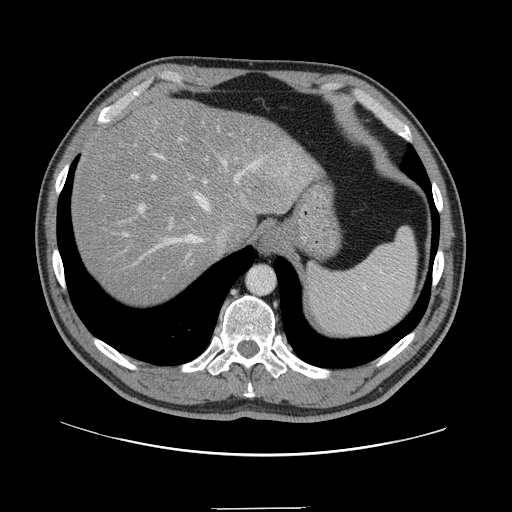

CT slice
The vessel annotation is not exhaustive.
liver_tumor:
  - region(260, 198, 267, 205)
hepatic_vessel:
  - region(206, 158, 208, 159)
  - region(195, 194, 209, 210)
  - region(234, 172, 243, 182)
  - region(152, 176, 155, 178)
  - region(179, 139, 181, 141)
  - region(139, 205, 144, 212)
  - region(203, 180, 206, 183)
  - region(220, 159, 226, 165)
  - region(133, 175, 137, 178)
  - region(169, 219, 172, 228)
  - region(249, 162, 259, 171)
  - region(123, 234, 127, 235)
  - region(151, 235, 201, 251)
  - region(154, 153, 163, 158)
  - region(188, 254, 189, 256)